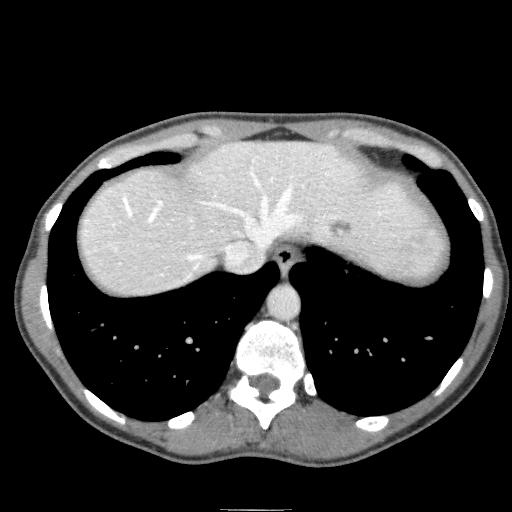 CT image | Abdomen

<segmentation>
  <liver>left=80, top=140, right=446, bottom=297</liver>
  <liver_lesion>left=329, top=220, right=351, bottom=237</liver_lesion>
</segmentation>